FLAIR magnetic resonance.
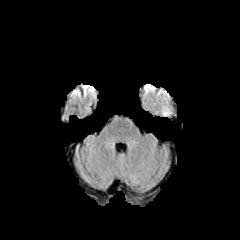
T1-weighted MR image.
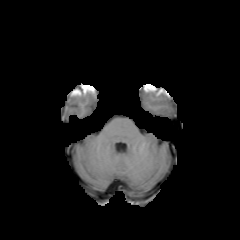
Post-contrast T1-weighted magnetic resonance.
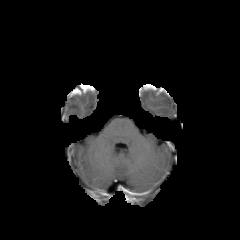
T2-weighted MR image.
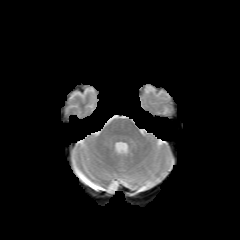
Head | 240x240
The edema lies within [x1=158, y1=91, x2=170, y2=115].